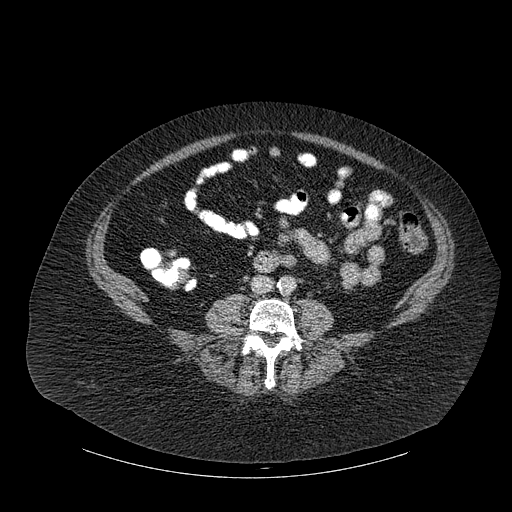 512x512 px, CT

The bone is bounded by (243, 299, 302, 388).